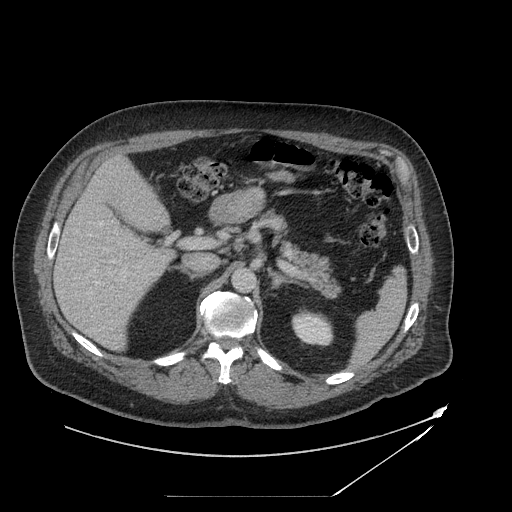 Image size 512x512, Abdomen, CT slice
Pancreas = box(260, 210, 341, 298).